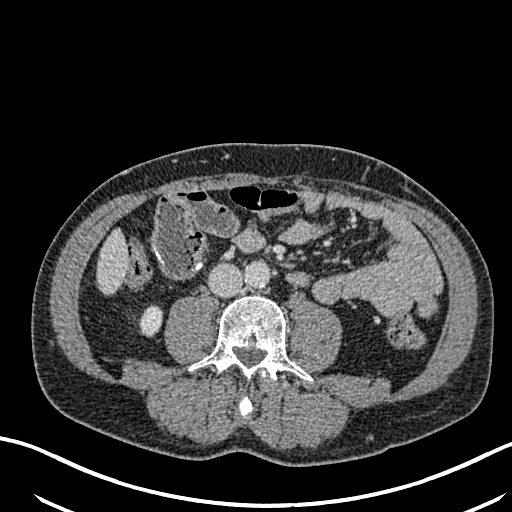
CT scan slice
Annotated regions:
* kidney: (141, 307, 161, 334)
* liver: (98, 230, 126, 291)